CT. Slice index 74. Liver.

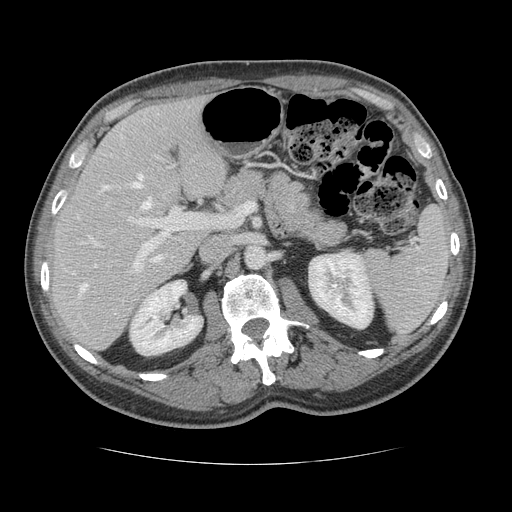

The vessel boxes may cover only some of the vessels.
11 hepatic vessel regions are bounded by {"x1": 128, "y1": 208, "x2": 198, "y2": 271}, {"x1": 132, "y1": 174, "x2": 142, "y2": 186}, {"x1": 100, "y1": 184, "x2": 108, "y2": 191}, {"x1": 77, "y1": 215, "x2": 78, "y2": 217}, {"x1": 79, "y1": 283, "x2": 87, "y2": 293}, {"x1": 95, "y1": 265, "x2": 96, "y2": 266}, {"x1": 207, "y1": 223, "x2": 215, "y2": 224}, {"x1": 141, "y1": 197, "x2": 151, "y2": 209}, {"x1": 81, "y1": 237, "x2": 99, "y2": 245}, {"x1": 151, "y1": 255, "x2": 161, "y2": 260}, {"x1": 71, "y1": 271, "x2": 74, "y2": 273}.